Computed tomography 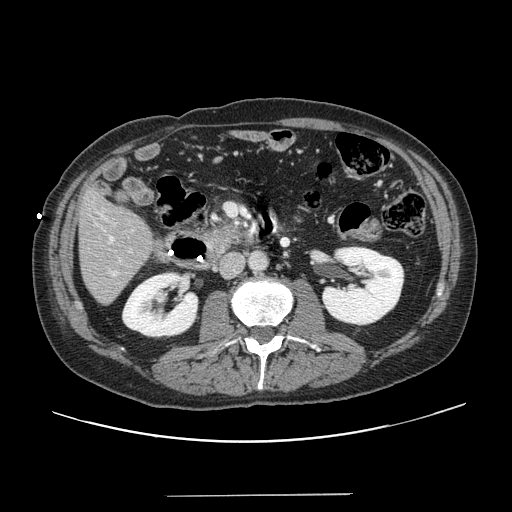

{
  "pancreas": [
    "<box>212,222,244,244</box>"
  ]
}